FLAIR MR.
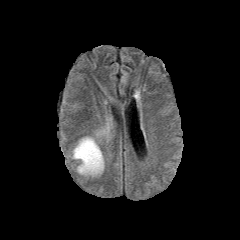
T1-weighted magnetic resonance.
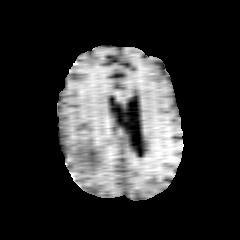
Post-contrast T1-weighted magnetic resonance.
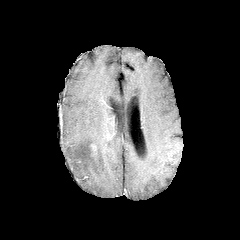
T2-weighted MR image.
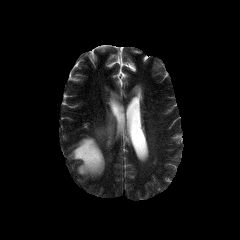
edema:
  - 70:136:104:177
non-enhancing_tumor_core:
  - 90:144:97:159